Slice 31 of 81, CT scan slice

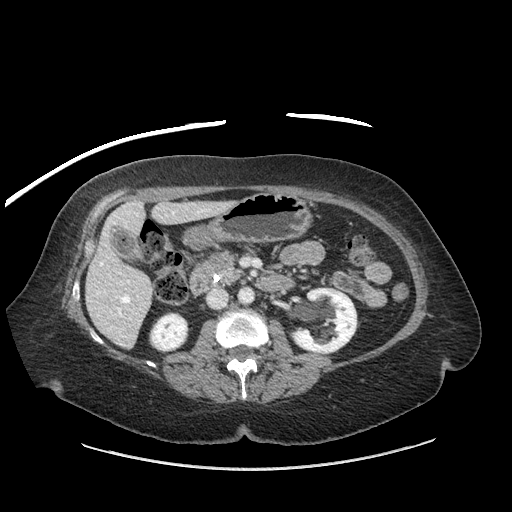 Pancreatic tumor: bounding box left=208, top=255, right=230, bottom=271.
Pancreas: bounding box left=197, top=251, right=242, bottom=285.